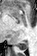 37x56, MRI

posterior_hippocampus:
  - l=17, t=42, r=27, b=49